512x512. CT slice. 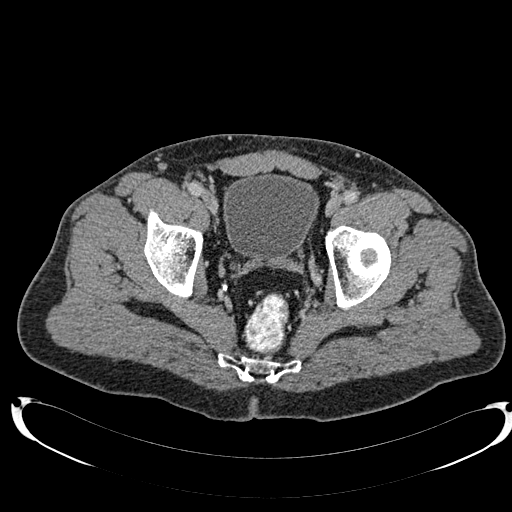
Urinary bladder: bounding box box=[223, 172, 319, 266].